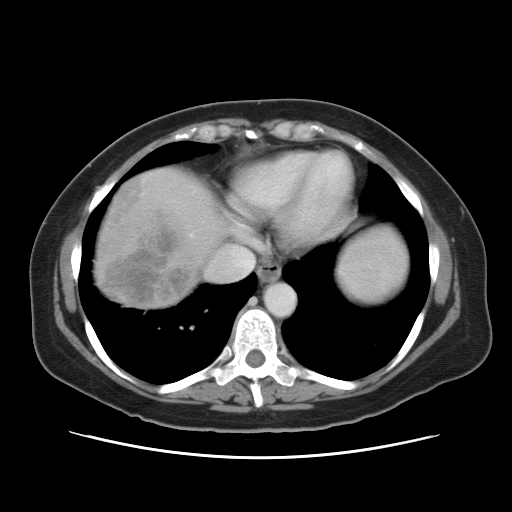
512x512, Abdomen, Computed tomography
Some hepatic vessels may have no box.
Segmented structures:
* hepatic vessel: region(238, 237, 241, 237); region(244, 238, 256, 246); region(204, 246, 255, 280); region(197, 237, 207, 238); region(190, 234, 193, 236)
* liver tumor: region(100, 181, 197, 305)